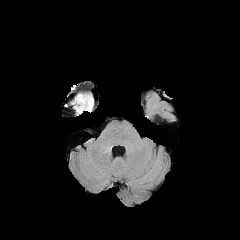
FLAIR magnetic resonance.
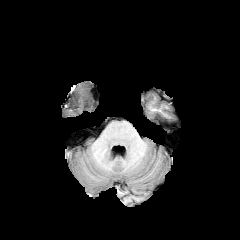
T1-weighted magnetic resonance of the same slice.
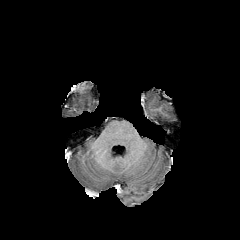
Post-contrast T1-weighted magnetic resonance.
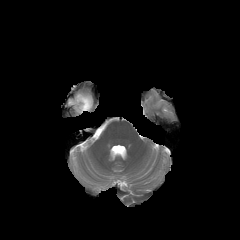
T2-weighted magnetic resonance.
Edema: region(71, 94, 93, 115).